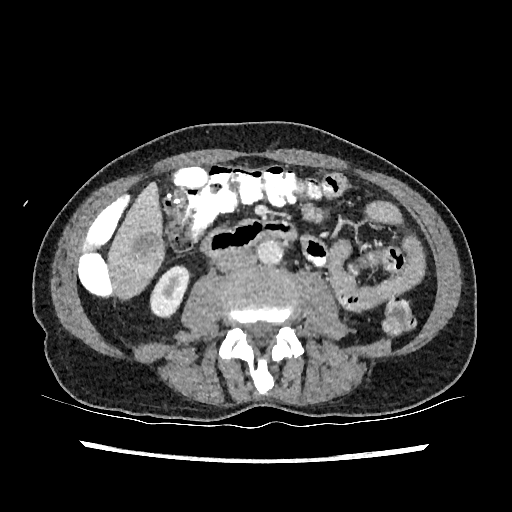 Image size 512x512, CT
• kidney: 151, 267, 188, 315
• liver: 108, 181, 163, 298
• hepatic lesion: 132, 234, 154, 255